Image size 512x512, Abdomen, CT, Field of view 405 mm wide, 5.00 mm slice spacing
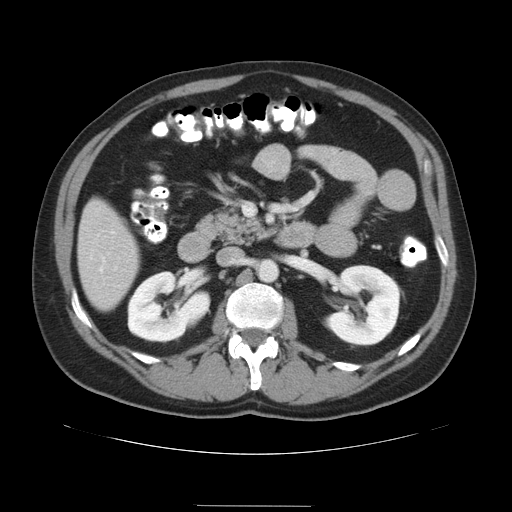

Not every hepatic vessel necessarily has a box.
<segmentation>
  <hepatic_vessel>l=129, t=260, r=131, b=261; l=89, t=250, r=95, b=258; l=99, t=258, r=105, b=272; l=95, t=241, r=97, b=245; l=111, t=231, r=114, b=234; l=114, t=267, r=116, b=269</hepatic_vessel>
</segmentation>